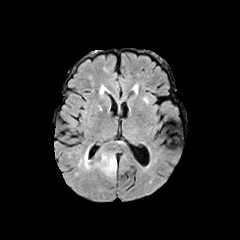
FLAIR MR image.
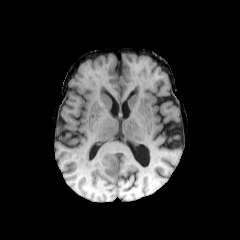
Same slice, T1-weighted magnetic resonance.
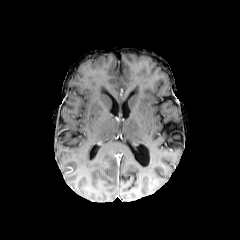
Post-contrast T1-weighted MR of the same slice.
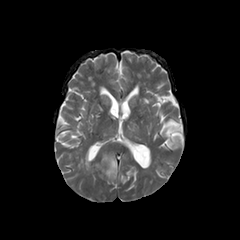
T2-weighted MR image.
240x240 px
The non-enhancing tumor core is bounded by (left=102, top=151, right=117, bottom=168). The edema appears at (left=78, top=146, right=116, bottom=176).